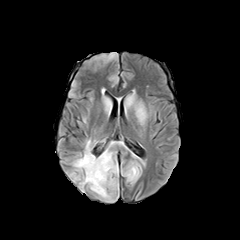
FLAIR MRI.
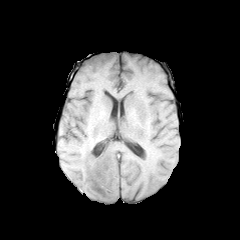
T1-weighted MR image.
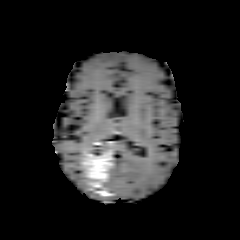
Post-contrast T1-weighted magnetic resonance.
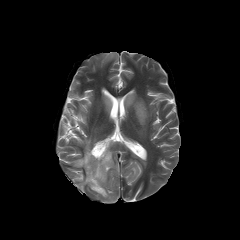
T2-weighted MR.
Brain | Image size 240x240
edema:
  - 74,156,83,167
  - 72,171,88,187
  - 84,138,91,155
enhancing_tumor:
  - 82,148,111,196